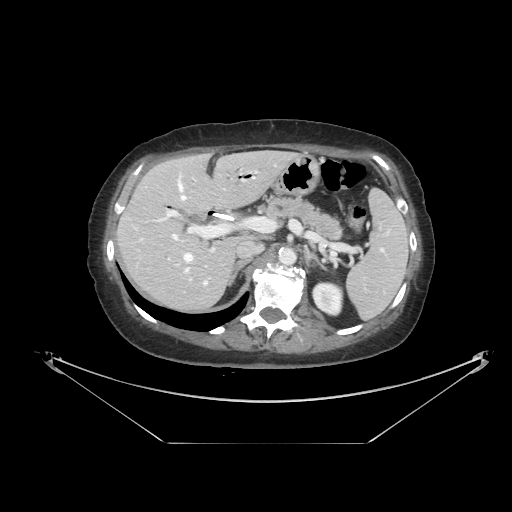

512x512 | CT
{
  "pancreas": [
    "region(264, 198, 341, 239)"
  ]
}